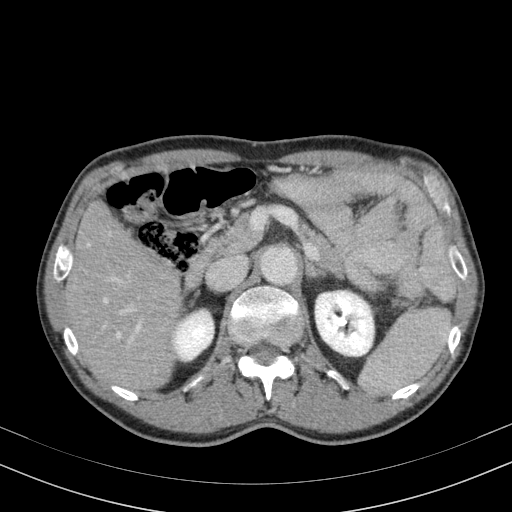 CT slice.
{
  "liver": [
    "box(66, 201, 183, 390)"
  ],
  "kidney": [
    "box(315, 291, 373, 355)",
    "box(174, 311, 213, 358)"
  ]
}